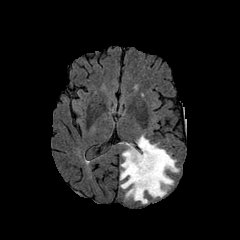
FLAIR MR.
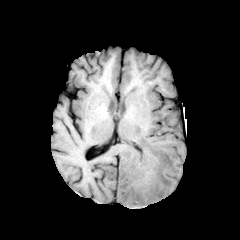
T1-weighted MR image.
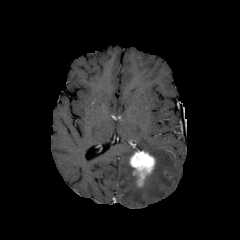
Post-contrast T1-weighted MRI of the same slice.
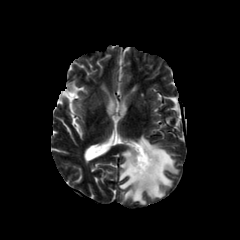
Same slice, T2-weighted MR.
Head
enhancing_tumor:
  - <box>128,149,156,188</box>
edema:
  - <box>119,134,179,204</box>